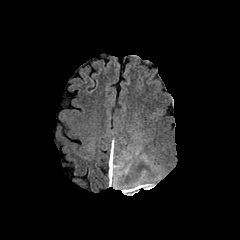
FLAIR MR.
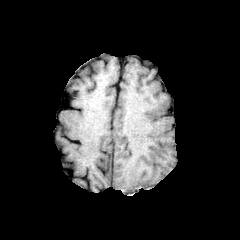
T1-weighted MRI.
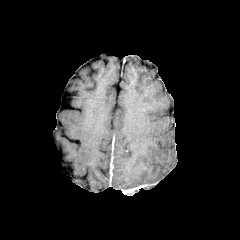
Post-contrast T1-weighted MRI.
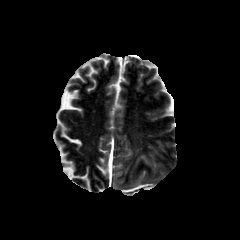
T2-weighted MR image of the same slice.
Head; 240x240
Findings:
- edema: <box>120,178,153,190</box>, <box>110,156,119,185</box>, <box>108,144,113,168</box>
- enhancing tumor: <box>123,185,147,193</box>